Liver | Computed tomography

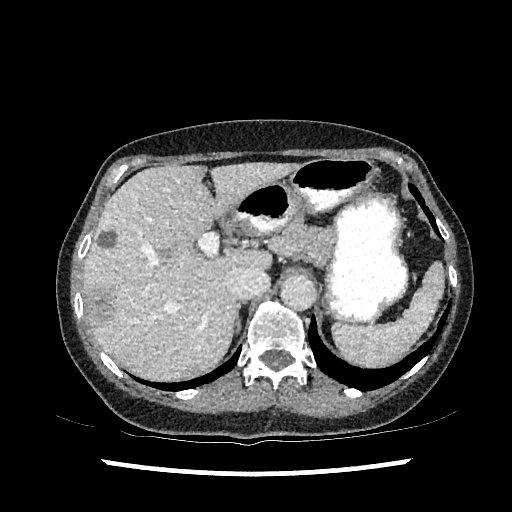
Liver: bounding box bbox=[85, 162, 294, 377].
Focal liver lesion: bounding box bbox=[86, 285, 114, 325]; bbox=[98, 231, 116, 248].